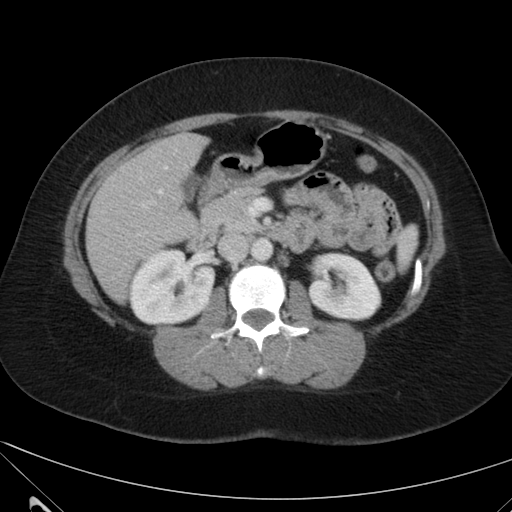
CT scan slice, Abdomen
{"liver": ["[86, 132, 207, 301]"], "kidney": ["[310, 254, 377, 317]", "[131, 251, 213, 322]"]}